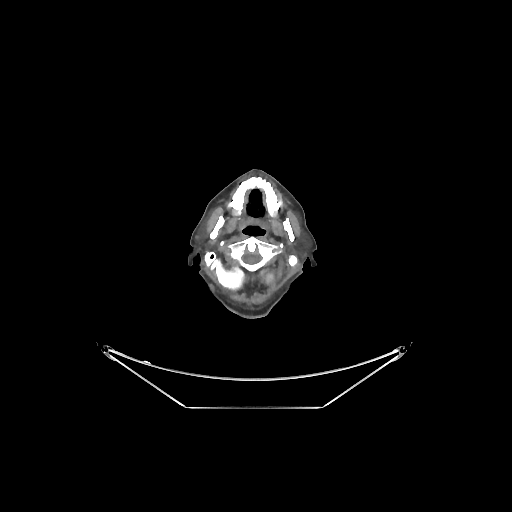

512x512. CT image.

bone:
  - (left=205, top=237, right=282, bottom=290)
  - (left=283, top=217, right=294, bottom=241)
  - (left=228, top=177, right=281, bottom=216)
  - (left=210, top=213, right=224, bottom=239)
  - (left=288, top=255, right=297, bottom=267)